Image size 512x512; Image width 369 mm; Abdomen; Slice index 332; Computed tomography
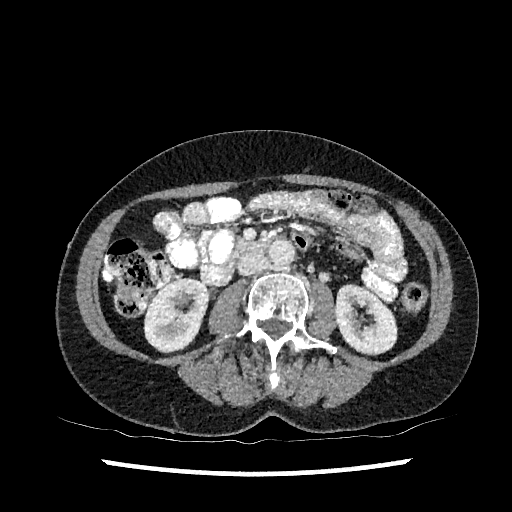
kidney: region(145, 279, 207, 351); region(336, 285, 396, 353)